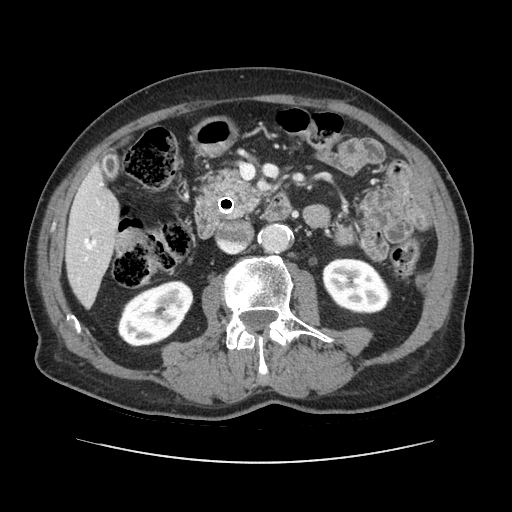 Image size 512x512, CT, Abdomen
* pancreas: l=214, t=169, r=261, b=217